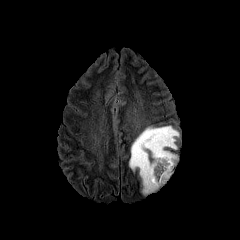
FLAIR MR.
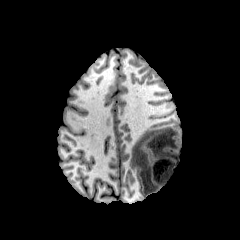
T1-weighted MRI.
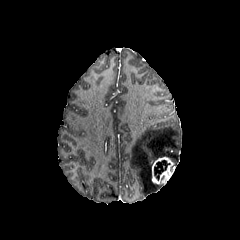
Same slice, post-contrast T1-weighted magnetic resonance.
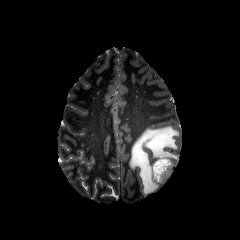
T2-weighted MR.
240x240. Brain.
Edema = {"x1": 129, "y1": 126, "x2": 178, "y2": 194}.
Non-enhancing tumor core = {"x1": 153, "y1": 160, "x2": 170, "y2": 181}.
Enhancing tumor = {"x1": 151, "y1": 157, "x2": 175, "y2": 184}.